Computed tomography

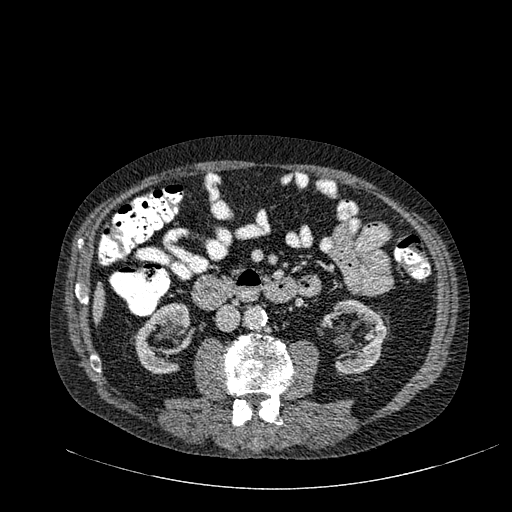 The liver is at rect(93, 285, 103, 322). 2 kidney regions are located at rect(321, 301, 388, 374); rect(134, 303, 195, 373).